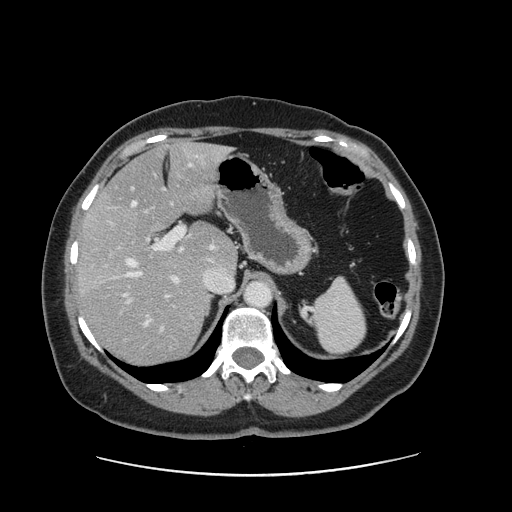 CT scan slice. Liver. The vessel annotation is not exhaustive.
hepatic vessel: [161, 327, 163, 329], [173, 276, 178, 282], [132, 187, 133, 189], [145, 315, 151, 325], [127, 259, 136, 265], [166, 295, 169, 297], [124, 293, 130, 301], [180, 247, 183, 250], [128, 271, 141, 276], [188, 164, 192, 166]